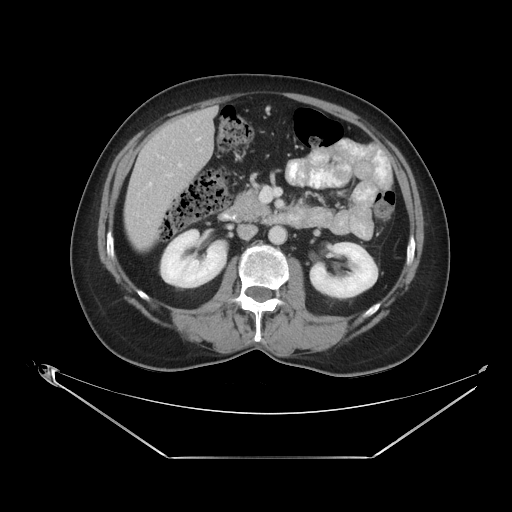 CT scan slice
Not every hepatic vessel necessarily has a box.
Annotated regions:
• hepatic vessel: (178, 163, 181, 167), (170, 173, 172, 175)